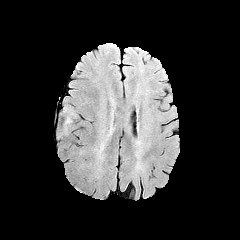
FLAIR magnetic resonance.
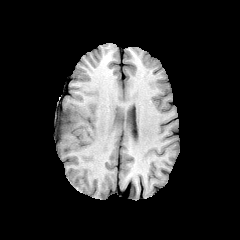
T1-weighted MR.
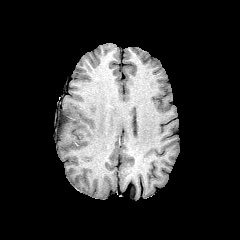
Post-contrast T1-weighted MRI.
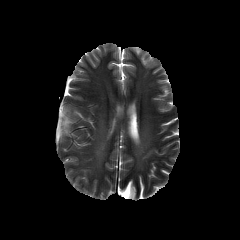
T2-weighted MRI of the same slice.
edema:
  - rect(62, 107, 72, 128)